Brain. Slice 111/155.
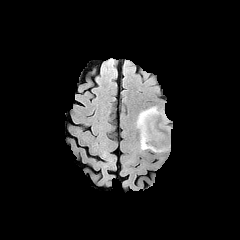
FLAIR MR.
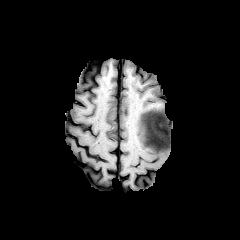
T1-weighted magnetic resonance.
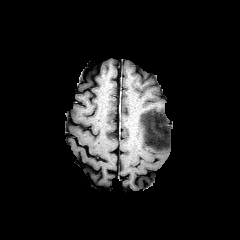
Same slice, post-contrast T1-weighted magnetic resonance.
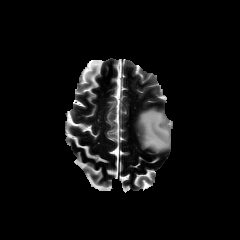
T2-weighted MR image.
Non-enhancing tumor core: rect(140, 119, 146, 139).
Edema: rect(136, 108, 170, 152).